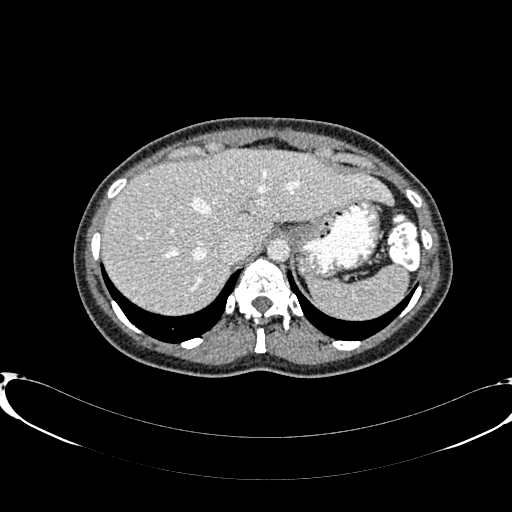 CT
The liver appears at <bbox>102, 149, 394, 314</bbox>.